Abdomen; Image size 512x512; Computed tomography; Slice index 66
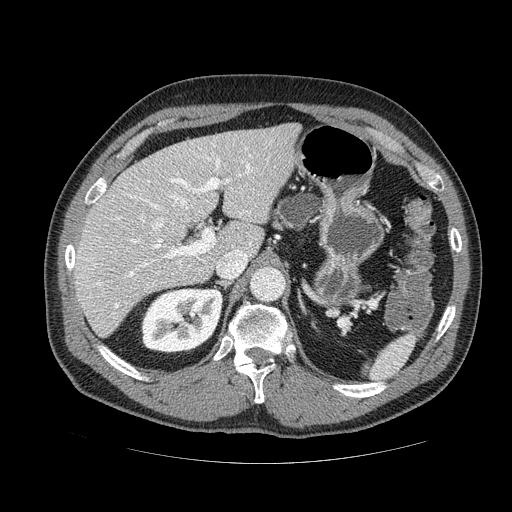
pancreas:
  - (x1=269, y1=191, x2=324, y2=236)
pancreatic_tumor:
  - (x1=280, y1=193, x2=320, y2=224)